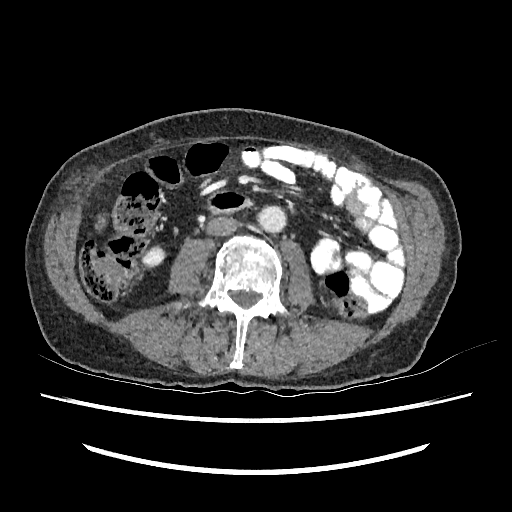

CT

kidney: 139, 246, 162, 267